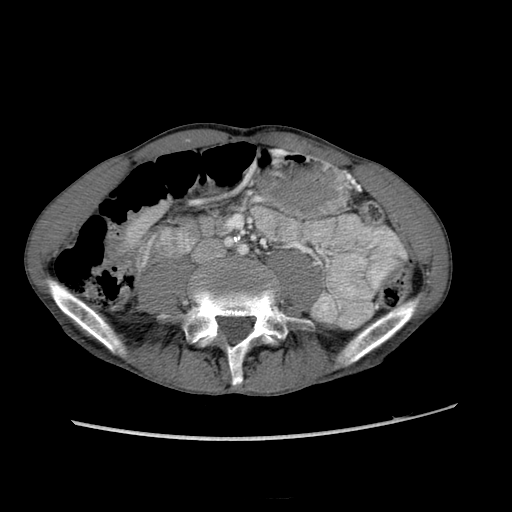
CT scan slice. Abdomen. The liver is at (x1=124, y1=202, x2=165, y2=247).